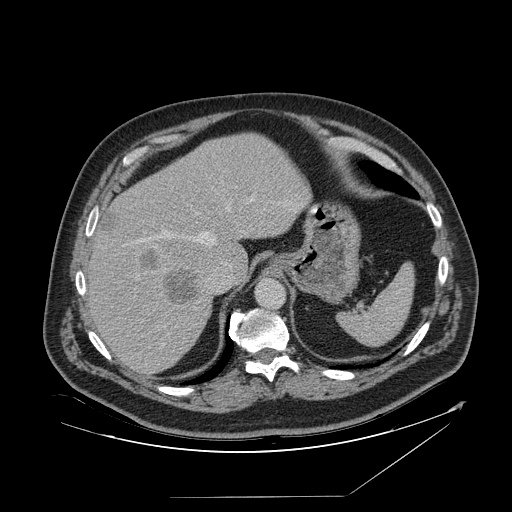

Abdomen, CT
Annotated regions:
• spleen: {"x1": 337, "y1": 265, "x2": 413, "y2": 345}